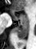

MRI.

The anterior hippocampus appears at region(11, 9, 27, 19). The posterior hippocampus lies within region(15, 20, 28, 39).